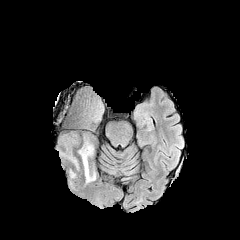
FLAIR MR.
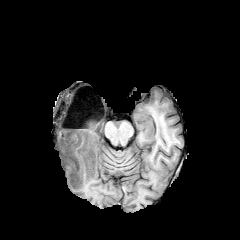
T1-weighted MR.
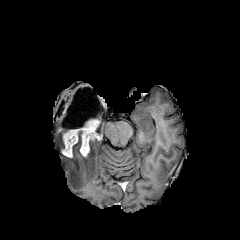
Post-contrast T1-weighted magnetic resonance.
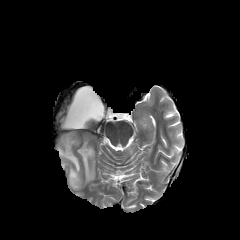
T2-weighted MRI of the same slice.
{
  "edema": [
    "bbox(69, 141, 95, 186)"
  ],
  "enhancing_tumor": [
    "bbox(62, 132, 77, 157)",
    "bbox(80, 134, 89, 156)"
  ],
  "non-enhancing_tumor_core": [
    "bbox(78, 95, 103, 128)",
    "bbox(66, 128, 97, 155)"
  ]
}